Computed tomography. 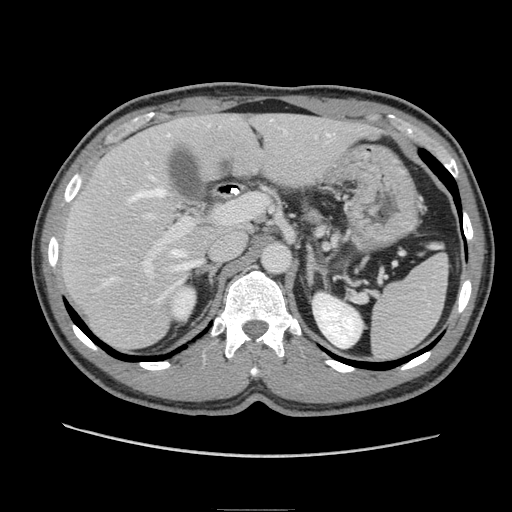
Pancreas at <bbox>296, 194, 326, 226</bbox>.